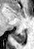 Medial temporal lobe. Image size 34x49. MRI. * posterior hippocampus: 13, 32, 25, 43